Cardiac; MR; Slice index 59
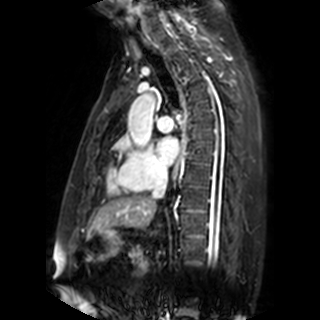

{
  "left_atrium": [
    "(x1=155, y1=137, x2=177, y2=164)"
  ]
}